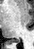
Medial temporal lobe | 34x49 px | MR
Segmented structures:
• posterior hippocampus: region(10, 38, 19, 42)